Slice 126 of 696, Lower abdomen, CT slice
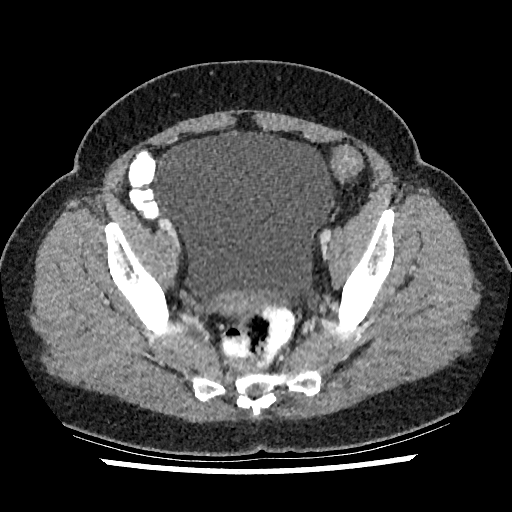 {"urinary_bladder": ["left=154, top=131, right=333, bottom=313"]}